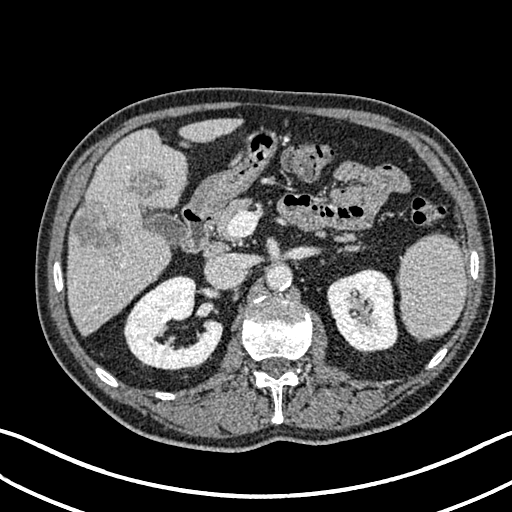 CT image
2 kidney regions are bounded by <box>328,270,396,350</box>, <box>125,277,221,368</box>. 2 liver lesion regions are bounded by <box>129,171,163,198</box>, <box>74,203,122,250</box>. 2 liver regions appear at <box>180,118,241,141</box>, <box>68,129,186,334</box>.